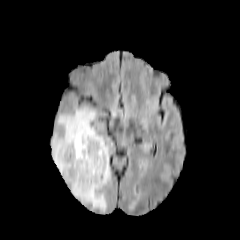
FLAIR MR.
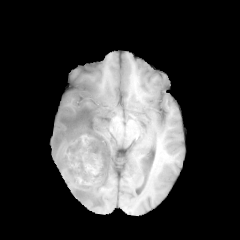
Same slice, T1-weighted magnetic resonance.
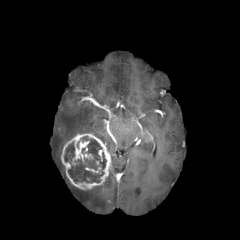
Post-contrast T1-weighted MRI of the same slice.
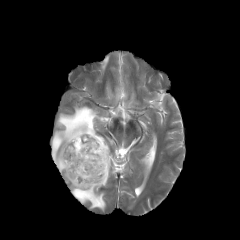
T2-weighted MR image of the same slice.
Image size 240x240 | Head
The edema is located at bbox=[51, 105, 112, 212]. The non-enhancing tumor core lies within bbox=[64, 136, 106, 183]. The enhancing tumor is bounded by bbox=[61, 133, 111, 190].